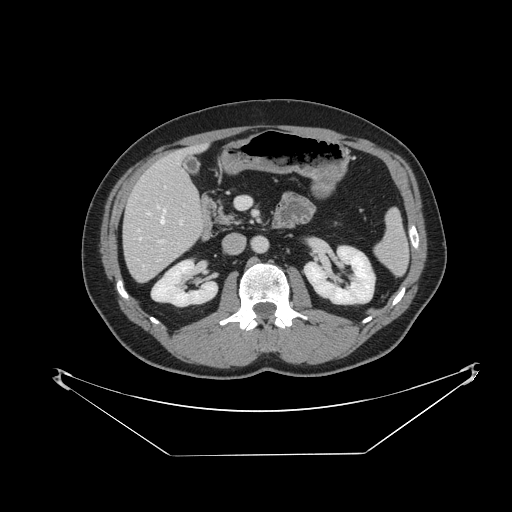

CT slice, 512x512 px
<segmentation>
  <spleen>bbox=[376, 210, 408, 273]</spleen>
</segmentation>